Image size 41x48; MRI
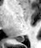 {"posterior_hippocampus": ["box=[16, 37, 24, 41]"]}